Abdomen | Slice index 223 | CT scan slice | Image size 512x512

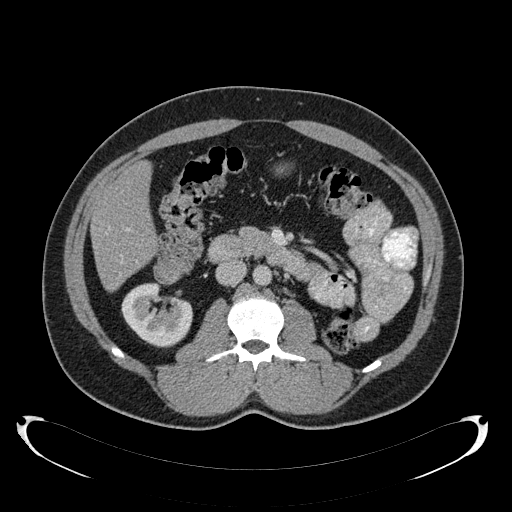 Annotated regions:
- kidney: <bbox>122, 284, 191, 346</bbox>
- liver: <bbox>90, 161, 157, 290</bbox>